Slice 13/42; Image width 33 mm; Hippocampus; MR
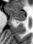 Posterior hippocampus — box(17, 20, 24, 21).
Anterior hippocampus — box(8, 8, 25, 19).